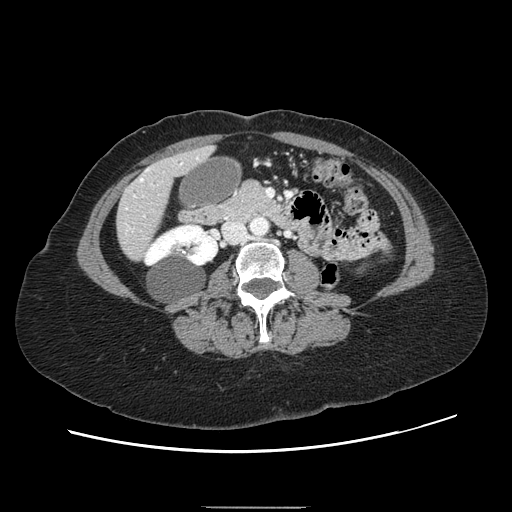

CT slice. Abdomen. 512x512 px. Pancreas = l=222, t=181, r=276, b=223.